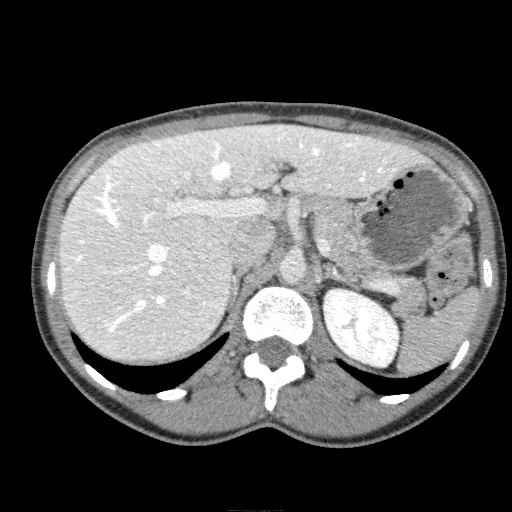

CT image
{
  "liver": [
    "<box>59,123,434,361</box>"
  ],
  "kidney": [
    "<box>324,290,398,366</box>"
  ]
}